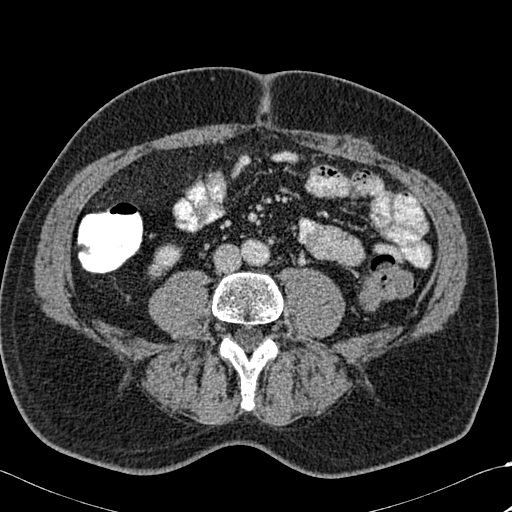 CT slice.
bone:
  - <bbox>219, 336, 278, 409</bbox>
  - <bbox>211, 272, 283, 325</bbox>
kidney:
  - <bbox>157, 247, 177, 265</bbox>